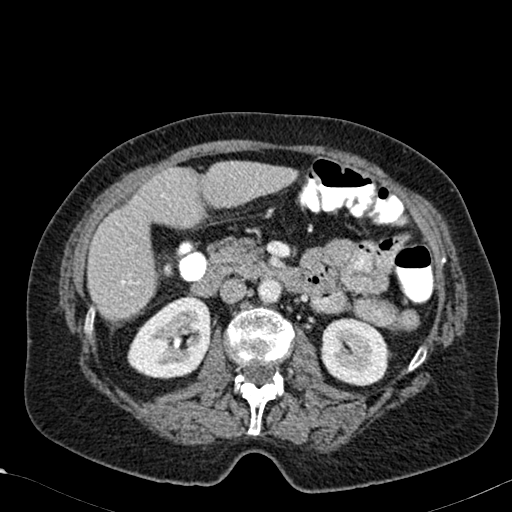

512x512. Computed tomography.

<segmentation>
  <kidney>(128, 297, 210, 377), (322, 319, 387, 385)</kidney>
  <liver>(89, 163, 295, 319)</liver>
</segmentation>